CT, Field of view 700 mm wide, 3.27 mm slice spacing
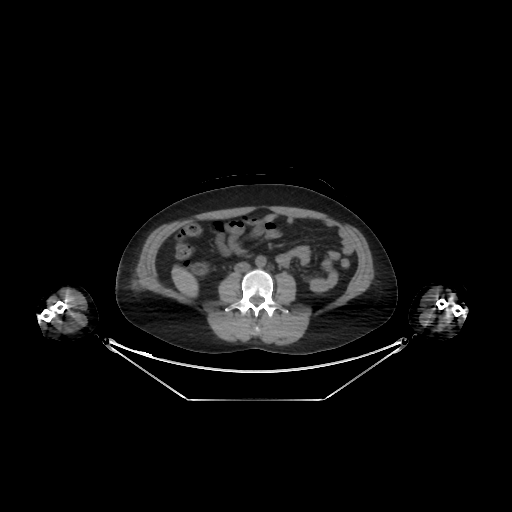

{"liver": ["bbox=[172, 265, 198, 297]"]}